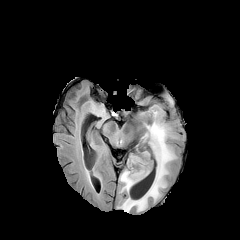
FLAIR MR image.
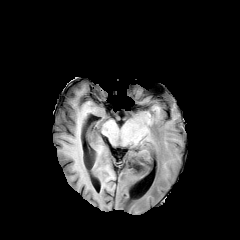
T1-weighted MR.
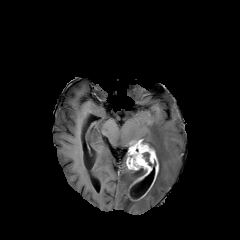
Same slice, post-contrast T1-weighted MR image.
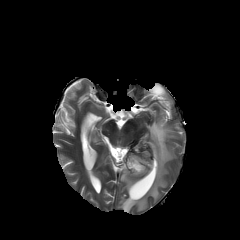
T2-weighted MRI.
non-enhancing_tumor_core:
  - [126,164,147,175]
  - [128,140,156,178]
enhancing_tumor:
  - [126,156,151,173]
  - [150,149,158,181]
edema:
  - [118,110,176,212]